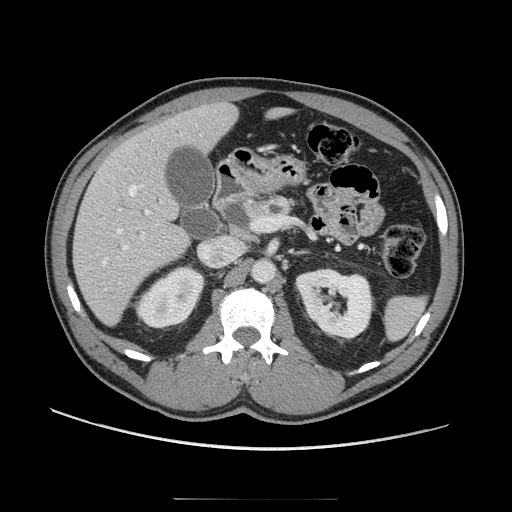

Image size 512x512, Computed tomography
The pancreas is located at bbox=[242, 193, 293, 223].